CT
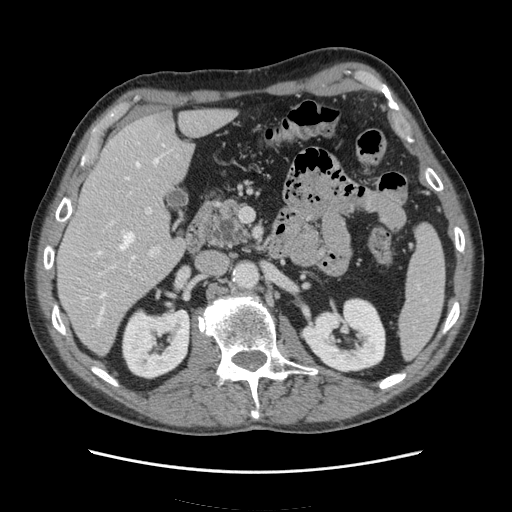
spleen: [399,224,444,356]